512x512, Slice 356 of 519, CT image

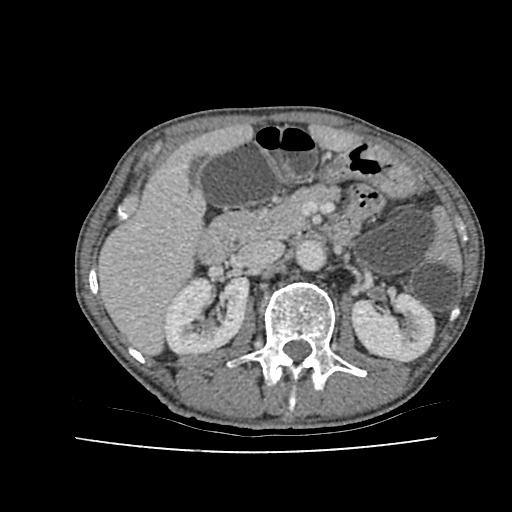 2 kidney regions are located at (352, 295, 433, 360), (165, 278, 247, 352). 2 liver regions are located at (314, 129, 354, 147), (99, 127, 249, 351).